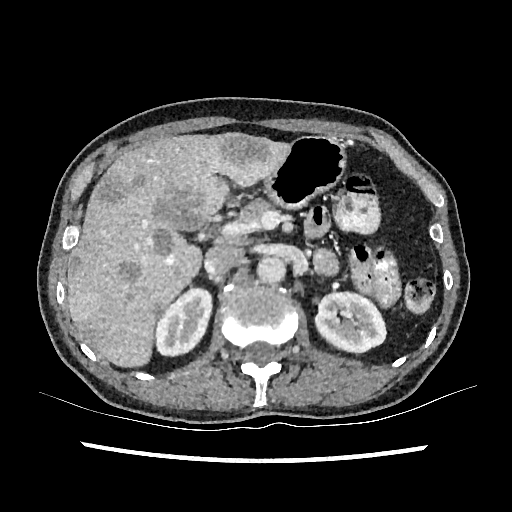
CT image. Liver.
* hepatic lesion: (69, 255, 81, 275), (152, 227, 174, 255), (152, 303, 162, 317), (218, 134, 271, 167), (97, 176, 128, 204), (119, 261, 141, 281), (154, 190, 203, 230), (83, 324, 94, 339), (132, 174, 145, 187)
* kidney: (315, 292, 386, 352), (156, 289, 211, 357)
* liver: (68, 133, 289, 366)